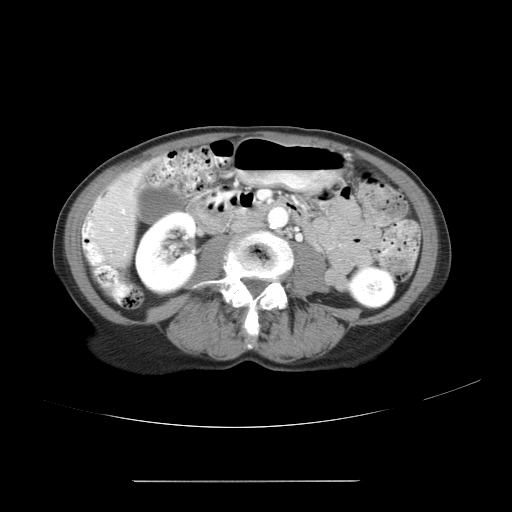 Computed tomography
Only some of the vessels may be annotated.
3 hepatic vessel regions appear at (128, 197, 130, 198), (121, 209, 124, 212), (111, 188, 114, 190).